Computed tomography

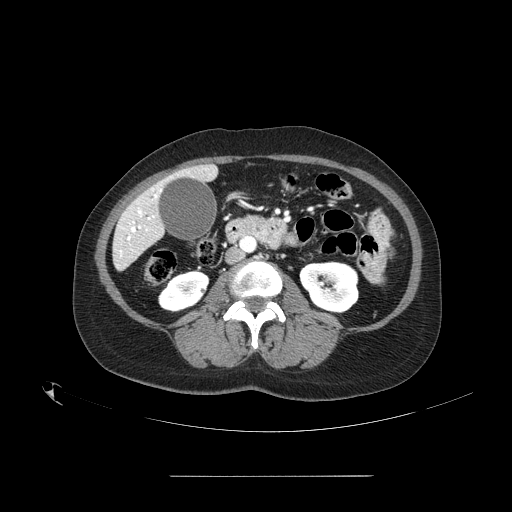
The pancreas is bounded by left=248, top=217, right=270, bottom=239.